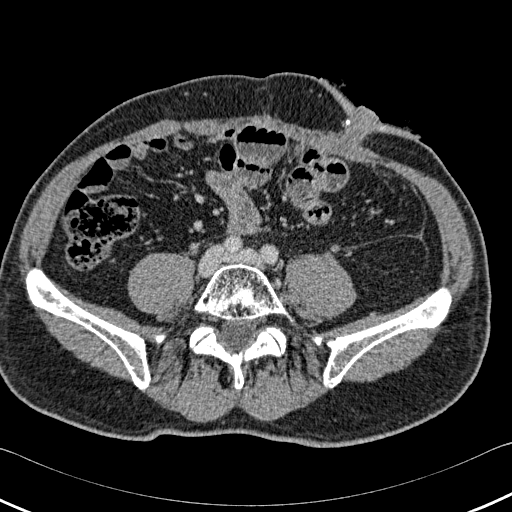
CT image.
Segmented structures:
* bone: 26:269:150:388, 145:331:168:342, 190:327:285:389, 308:288:450:387, 195:263:292:321